Field of view 240x240 mm, 240x240 px
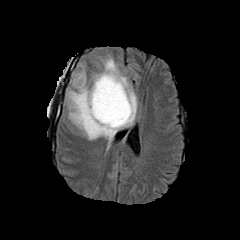
FLAIR MR image.
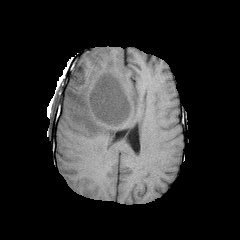
T1-weighted MR.
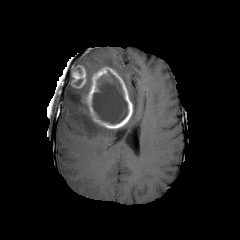
Post-contrast T1-weighted MR.
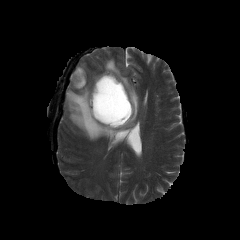
T2-weighted MR image.
non-enhancing tumor core: 92,79,128,124 | enhancing tumor: 82,67,132,128; 71,64,86,87 | edema: 64,55,138,150